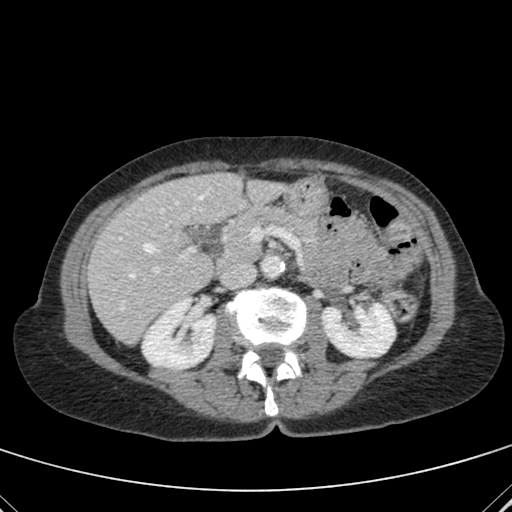 Computed tomography. 512x512 px. Segmented structures:
* kidney: (x1=142, y1=298, x2=214, y2=368), (x1=323, y1=304, x2=394, y2=357)
* liver: (x1=88, y1=173, x2=286, y2=340)